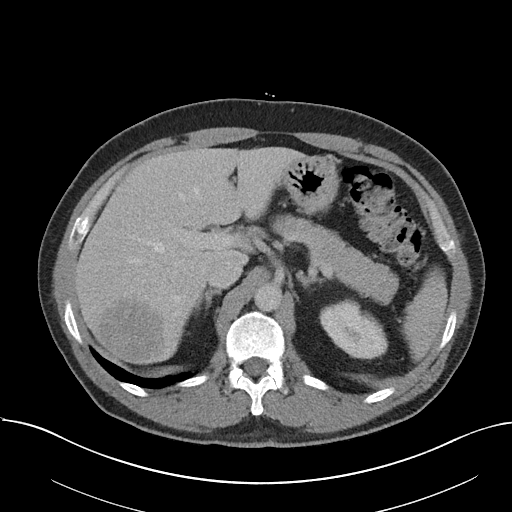

CT. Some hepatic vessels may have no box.
<segmentation>
  <liver_tumor>[99,299,164,362]</liver_tumor>
  <hepatic_vessel>[242,256,246,262], [233,213,237,219], [194,188,200,197], [170,335,175,336], [147,242,164,252], [243,204,246,207], [179,194,183,197], [176,230,221,249], [174,296,180,301], [129,257,141,264], [174,263,177,265]</hepatic_vessel>
</segmentation>